CT slice; Image size 512x512 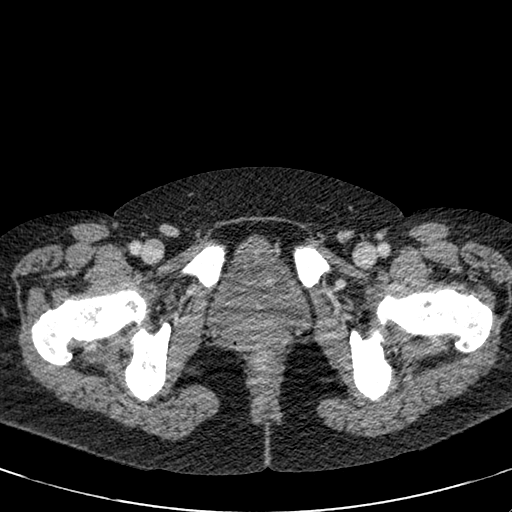 The urinary bladder appears at (left=206, top=234, right=313, bottom=336).